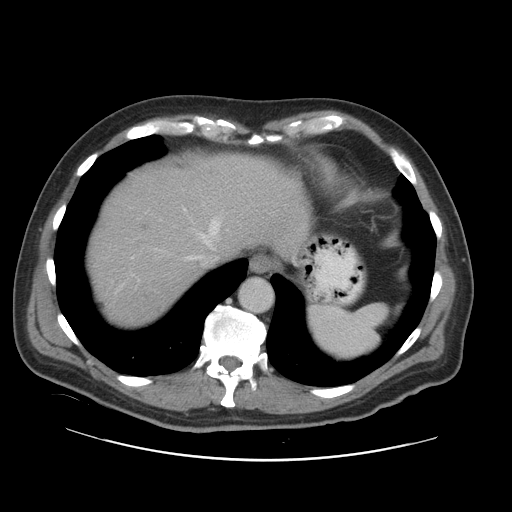 Liver. 512x512 px. CT slice.
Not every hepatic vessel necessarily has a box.
Segmented structures:
* liver tumor: (156, 304, 162, 312)
* hepatic vessel: (199, 219, 219, 247)